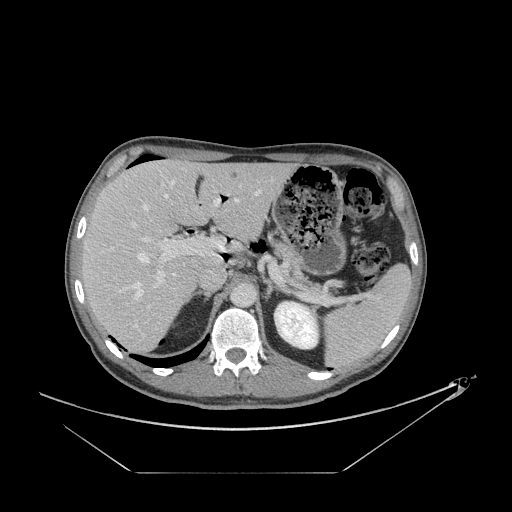 CT image
Pancreas = rect(274, 240, 307, 283).